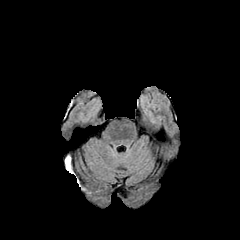
FLAIR MRI.
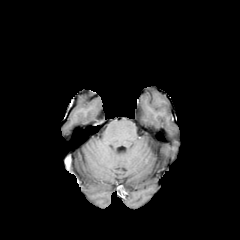
T1-weighted MR of the same slice.
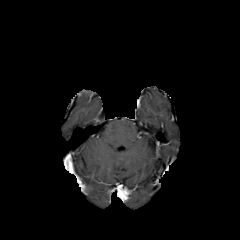
Post-contrast T1-weighted MR image of the same slice.
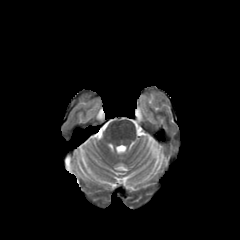
T2-weighted MRI.
Brain
Edema: 65:155:75:175.